240x240, Slice 73 of 155
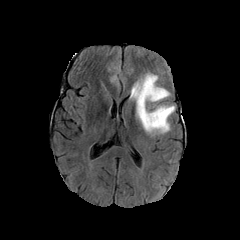
FLAIR MR image.
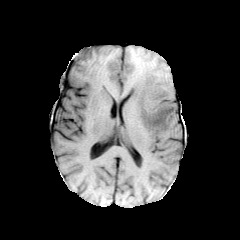
Same slice, T1-weighted MRI.
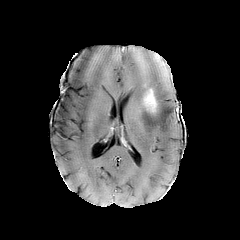
Post-contrast T1-weighted MR.
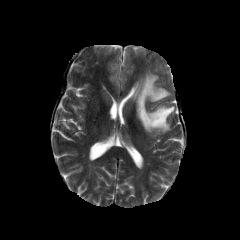
T2-weighted MRI of the same slice.
edema:
  - 129:71:175:135
enhancing_tumor:
  - 147:89:156:112